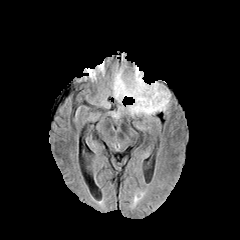
FLAIR MR image.
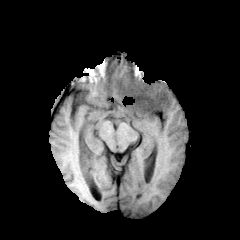
T1-weighted MR image of the same slice.
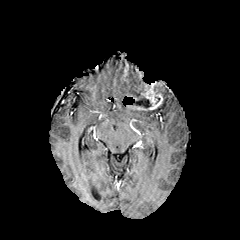
Post-contrast T1-weighted MR of the same slice.
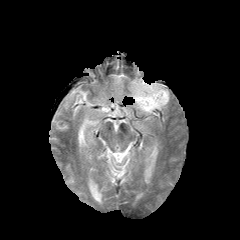
T2-weighted MR image.
Brain
edema:
  - [x1=134, y1=85, x2=170, y2=115]
  - [x1=112, y1=71, x2=142, y2=98]
enhancing_tumor:
  - [x1=130, y1=82, x2=165, y2=111]
non-enhancing_tumor_core:
  - [x1=135, y1=98, x2=150, y2=108]